CT | Image width 387 mm
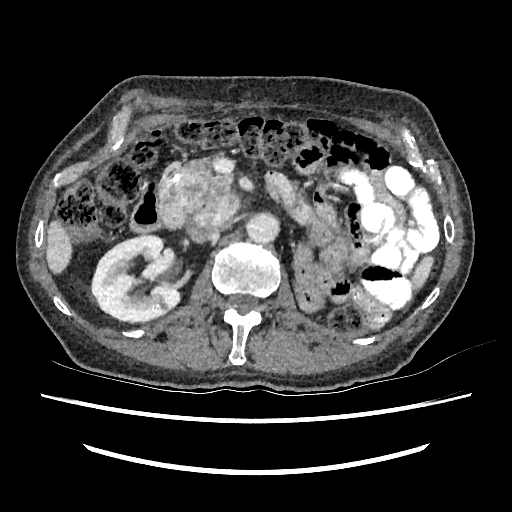
kidney: region(92, 236, 179, 321) | liver: region(47, 222, 71, 272)